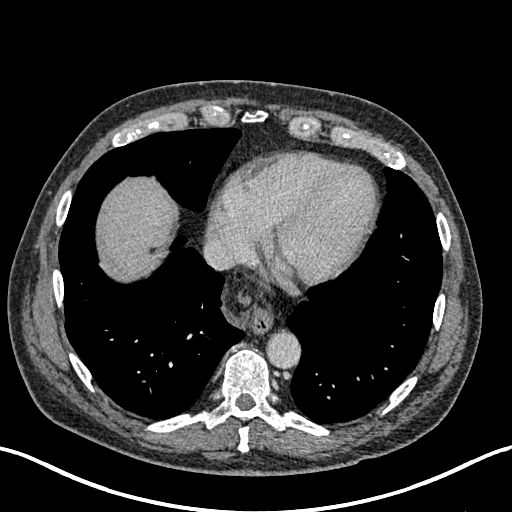 CT
Liver at (x1=97, y1=177, x2=176, y2=277).
Liver lesion at (x1=147, y1=244, x2=158, y2=255).